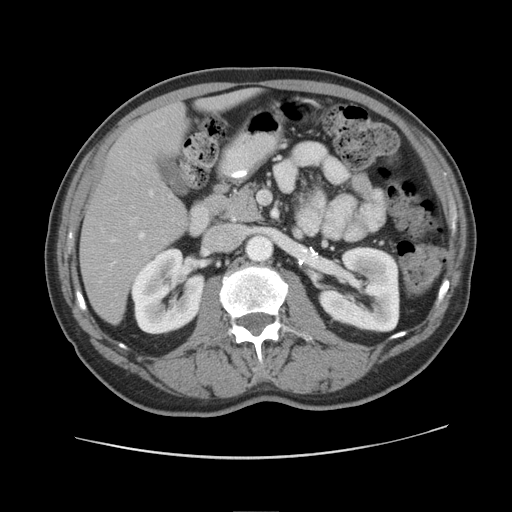

Computed tomography.
The pancreas is bounded by 222 179 261 223.